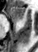 MR; Hippocampus; Image size 38x52
The anterior hippocampus is at left=11, top=7, right=25, bottom=20.